Brain
FLAIR MR.
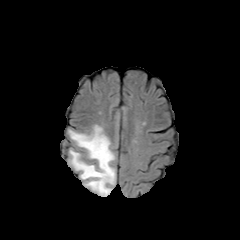
T1-weighted MR.
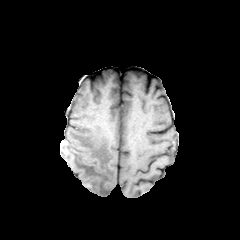
Post-contrast T1-weighted MR image.
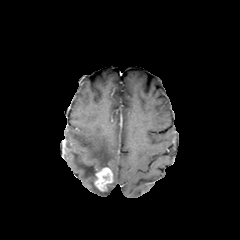
T2-weighted magnetic resonance.
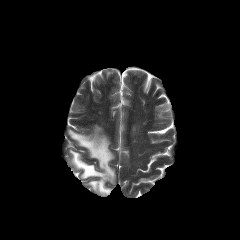
Segmented structures:
- edema: box(68, 125, 116, 195)
- enhancing tumor: box(94, 167, 113, 191)